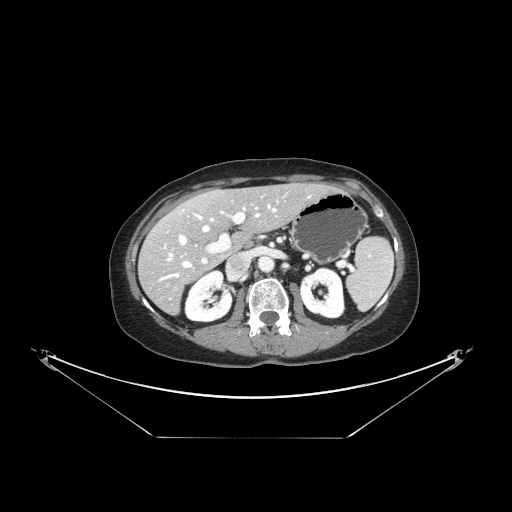

Image size 512x512. Liver. Computed tomography.
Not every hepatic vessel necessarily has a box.
3 hepatic vessel regions appear at box(180, 236, 185, 243); box(202, 259, 206, 262); box(203, 226, 208, 230).